Computed tomography | Liver 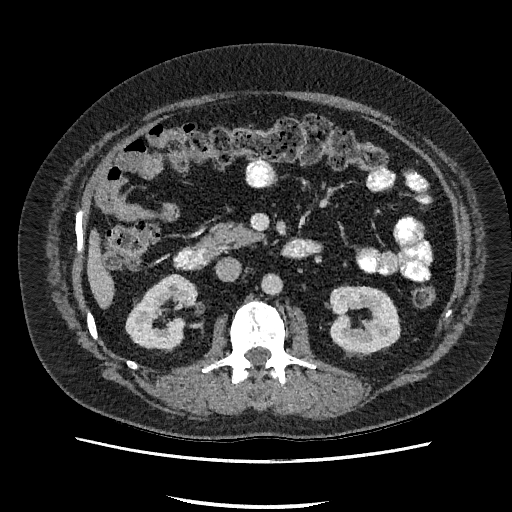 Annotated regions:
- kidney: rect(331, 287, 399, 351); rect(126, 275, 195, 348)
- liver: rect(87, 234, 114, 306)